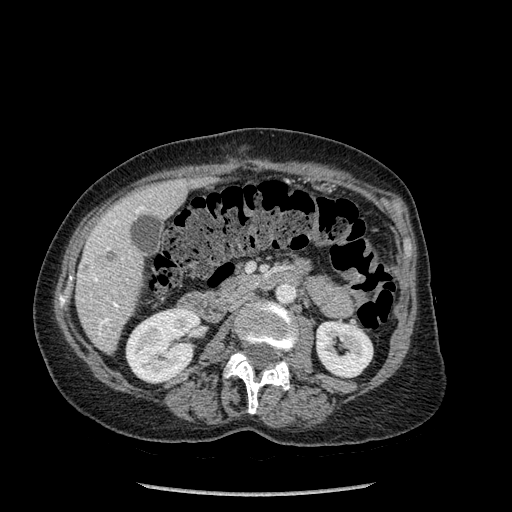
512x512; CT scan slice
<segmentation>
  <kidney>bbox(126, 309, 199, 382); bbox(317, 322, 372, 376)</kidney>
  <liver>bbox(76, 177, 208, 351)</liver>
  <hepatic_lesion>bbox(100, 251, 117, 260)</hepatic_lesion>
  <bone>bbox(59, 295, 64, 306); bbox(224, 352, 289, 413); bbox(234, 301, 298, 353)</bone>
</segmentation>